Image size 512x512 | CT 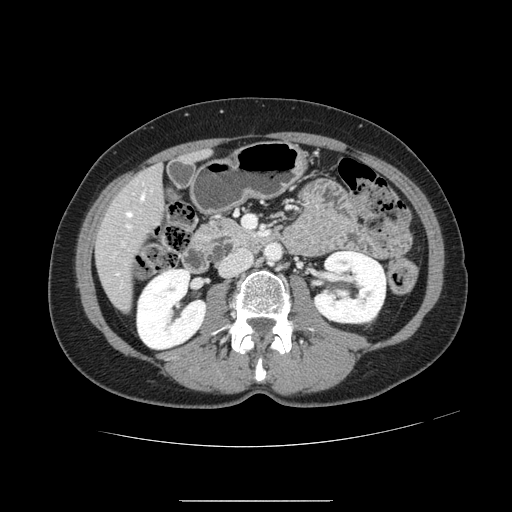

pancreas: (x1=207, y1=257, x2=227, y2=268), (x1=191, y1=218, x2=264, y2=260) | pancreatic tumor: (x1=207, y1=236, x2=234, y2=261)